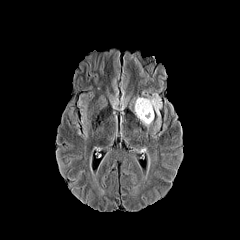
FLAIR MRI.
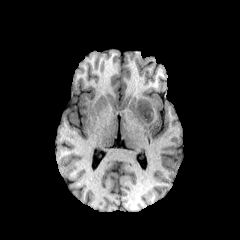
T1-weighted MRI.
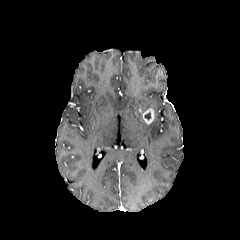
Post-contrast T1-weighted MRI of the same slice.
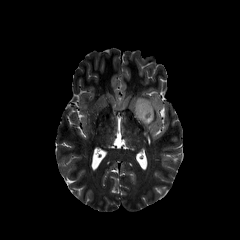
T2-weighted MRI.
240x240 px, Brain
- edema: bbox(134, 94, 161, 130)
- enhancing tumor: bbox(142, 108, 154, 123)